FLAIR magnetic resonance.
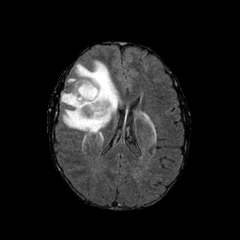
T1-weighted MRI.
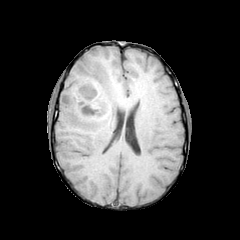
Post-contrast T1-weighted MR.
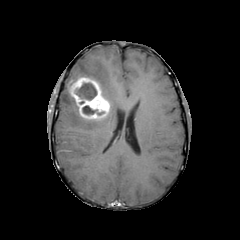
T2-weighted MR image.
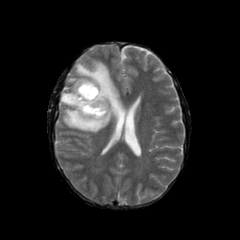
edema:
  - (x1=61, y1=61, x2=119, y2=133)
enhancing_tumor:
  - (x1=67, y1=77, x2=109, y2=119)
non-enhancing_tumor_core:
  - (x1=82, y1=105, x2=104, y2=120)
  - (x1=75, y1=82, x2=97, y2=100)